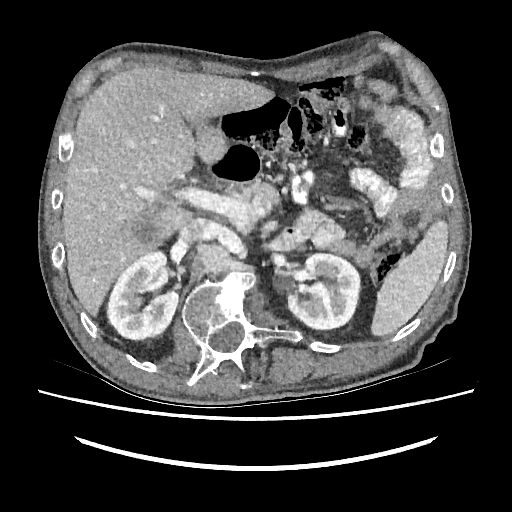
Computed tomography; 512x512 px; Abdomen
2 kidney regions are bounded by bbox(288, 254, 359, 329); bbox(108, 252, 177, 339). The liver lies within bbox(64, 68, 272, 315). The focal liver lesion is bounded by bbox(134, 222, 156, 242).